CT scan slice, 512x512, Slice 452 of 751

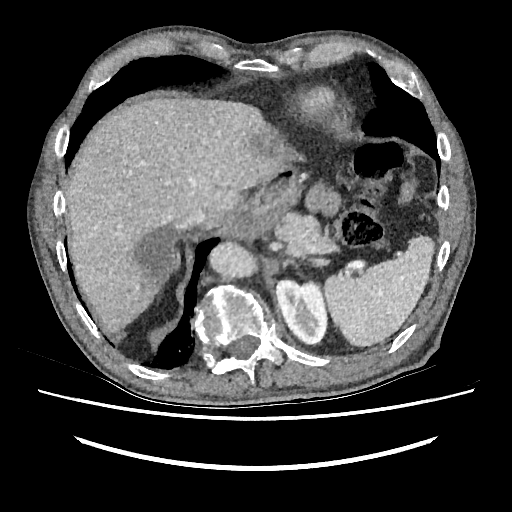
liver lesion: bbox=[249, 126, 281, 157]; bbox=[126, 222, 176, 289] | kidney: bbox=[276, 281, 326, 343] | liver: bbox=[68, 98, 295, 331]